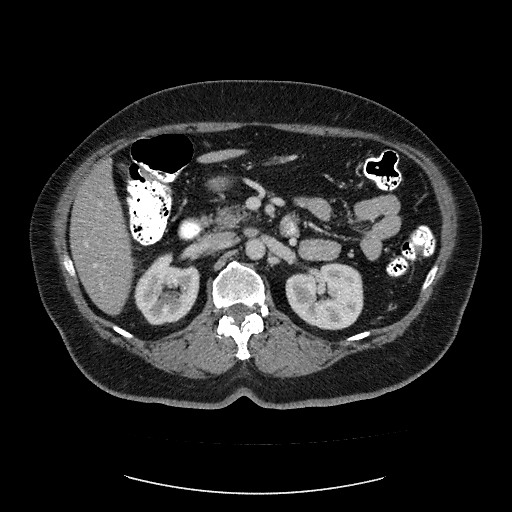

Computed tomography. Liver.

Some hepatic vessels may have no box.
4 hepatic vessel regions are bounded by [98, 265, 104, 267], [99, 203, 102, 205], [85, 242, 87, 245], [94, 264, 96, 266].